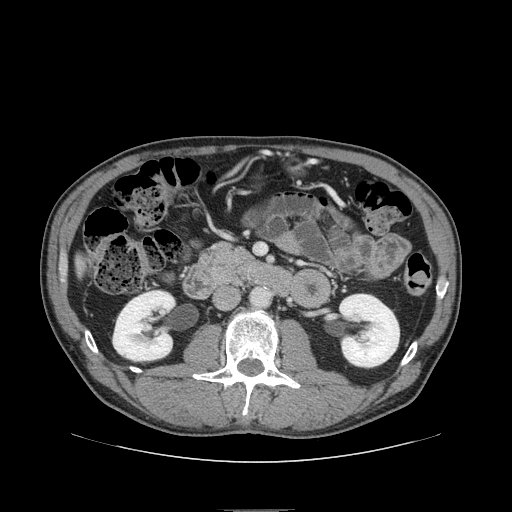

CT scan slice
Pancreas: bounding box bbox(200, 242, 254, 282).